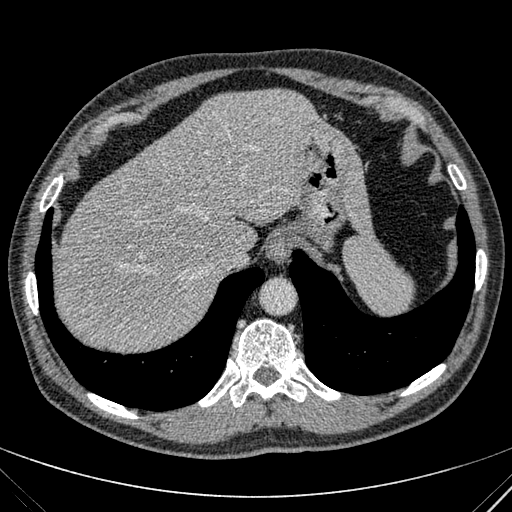 Abdomen; CT scan slice

- liver: box=[53, 89, 371, 350]